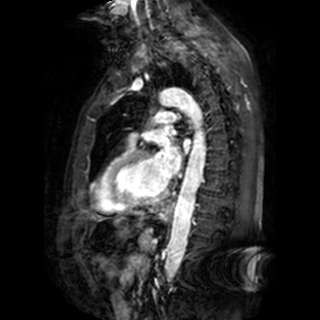
MR
Left atrium: bounding box (left=155, top=136, right=182, bottom=178), (left=184, top=139, right=190, bottom=150).